CT 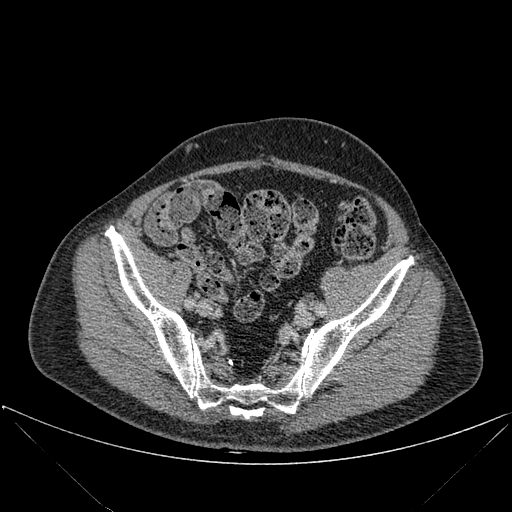 2 bone regions appear at <bbox>230, 406, 264, 418</bbox>, <bbox>105, 226, 413, 413</bbox>.